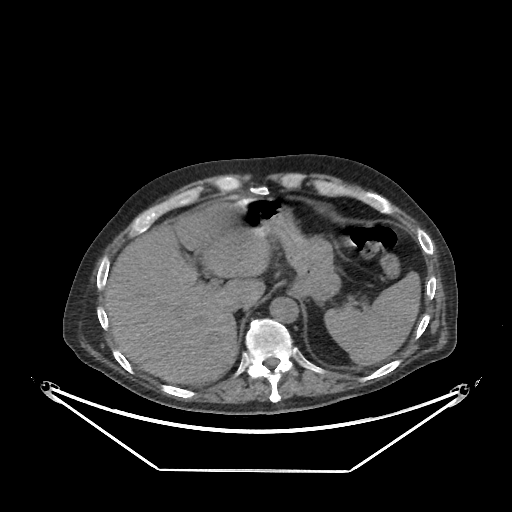
CT scan slice; Abdomen
Annotated regions:
* liver: (98,200,269,384), (103,255,108,268)